Slice 49 of 155. Head.
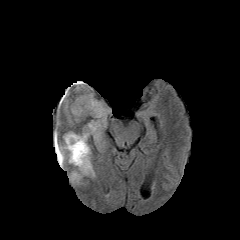
FLAIR magnetic resonance.
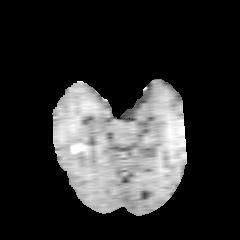
T1-weighted magnetic resonance of the same slice.
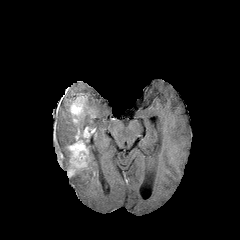
Post-contrast T1-weighted MR.
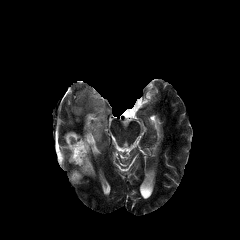
T2-weighted MR of the same slice.
* non-enhancing tumor core: [x1=56, y1=144, x2=71, y2=160]
* edema: [x1=84, y1=121, x2=101, y2=141], [x1=62, y1=134, x2=97, y2=182], [x1=58, y1=130, x2=85, y2=155], [x1=93, y1=102, x2=105, y2=117]
* enhancing tumor: [x1=56, y1=151, x2=63, y2=166], [x1=67, y1=135, x2=88, y2=169], [x1=83, y1=126, x2=95, y2=140]